FLAIR magnetic resonance.
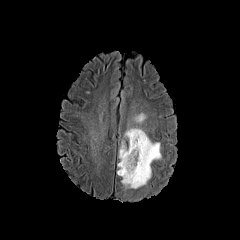
T1-weighted MR image.
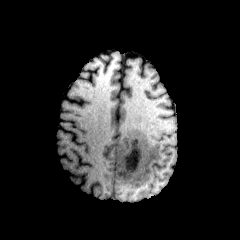
Post-contrast T1-weighted MRI.
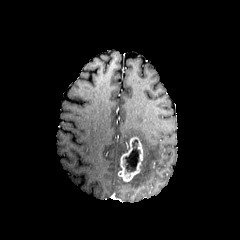
T2-weighted magnetic resonance.
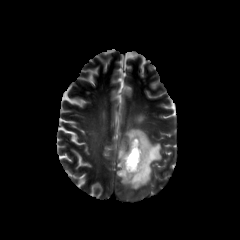
Head
Enhancing tumor at (117,137,143,182).
Edema at (134,113,145,122), (118,142,126,157), (121,128,161,191).
Non-enhancing tumor core at (124,139,140,172).